Slice index 116, CT scan slice, Image size 512x512 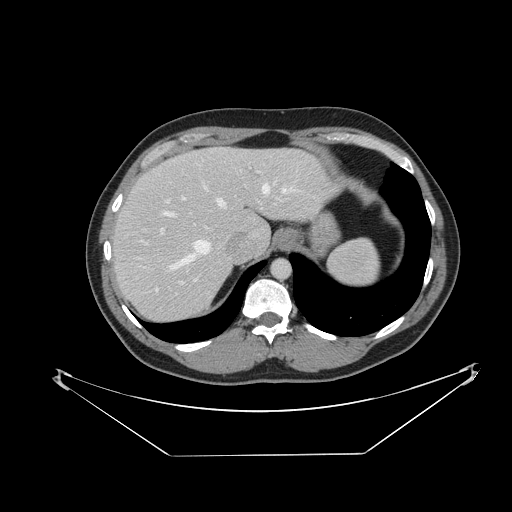 Spleen = (left=329, top=240, right=378, bottom=287).